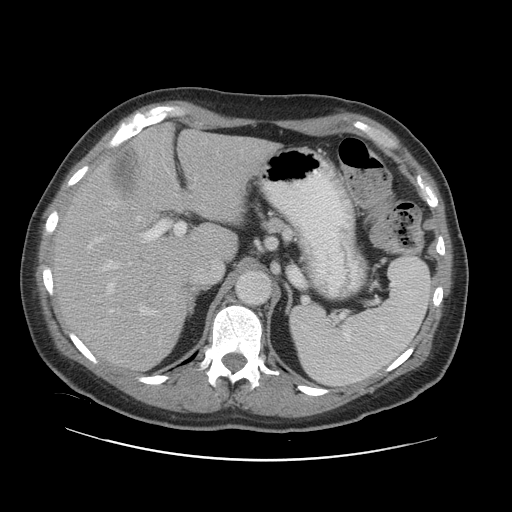 Liver. CT image.

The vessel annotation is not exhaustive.
4 hepatic vessel regions are located at 137,216,140,220; 141,224,159,242; 139,307,155,314; 143,285,144,286.